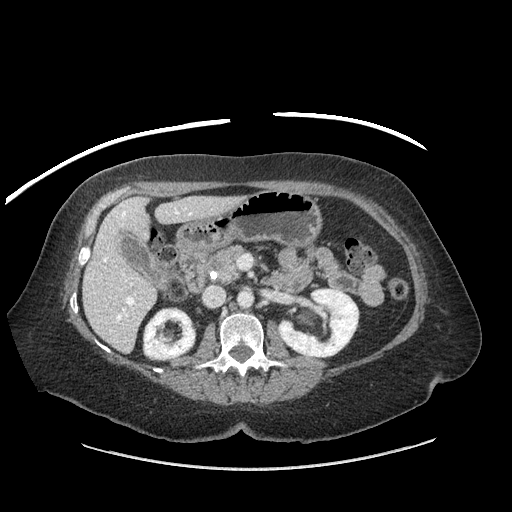
CT scan slice
The pancreatic tumor appears at <bbox>211, 252, 233, 271</bbox>. The pancreas is at <bbox>197, 247, 244, 282</bbox>.